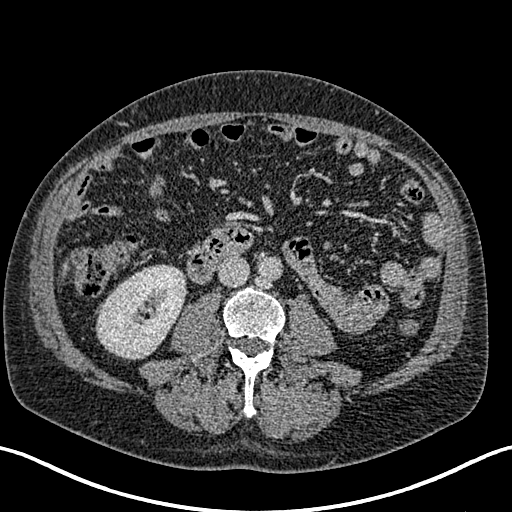
512x512; CT image; Liver
kidney:
  - bbox(97, 266, 185, 358)
liver:
  - bbox(59, 256, 70, 281)